Brain
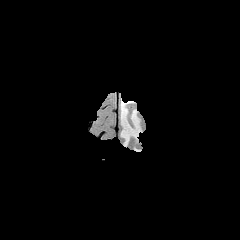
FLAIR magnetic resonance.
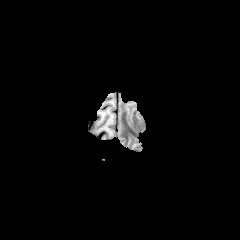
T1-weighted MRI.
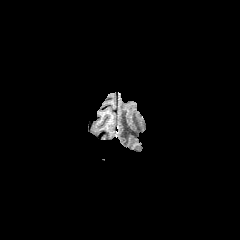
Post-contrast T1-weighted MR.
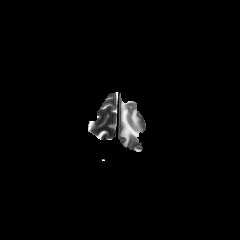
T2-weighted MRI.
{"edema": ["box(120, 101, 141, 145)"], "non-enhancing_tumor_core": ["box(121, 105, 131, 129)"]}